240x240 px
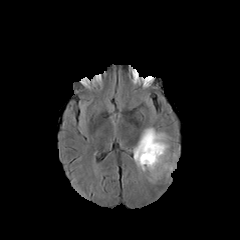
FLAIR MR.
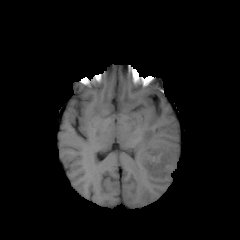
T1-weighted MR image.
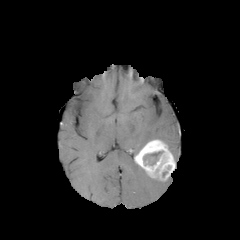
Post-contrast T1-weighted MR image.
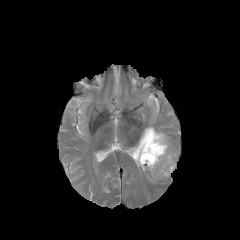
T2-weighted MR.
<segmentation>
  <enhancing_tumor>[134, 139, 176, 180]</enhancing_tumor>
  <edema>[130, 125, 171, 154], [173, 149, 179, 166]</edema>
</segmentation>